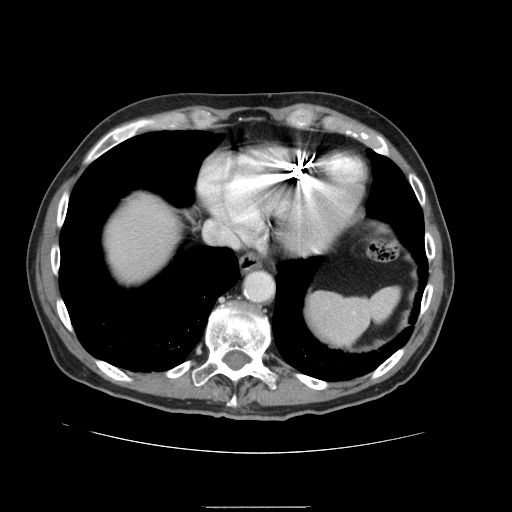

512x512, CT slice

* spleen: left=309, top=288, right=399, bottom=347